240x240
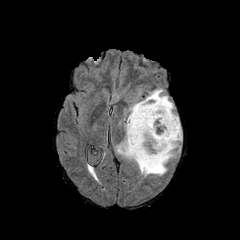
FLAIR MR image.
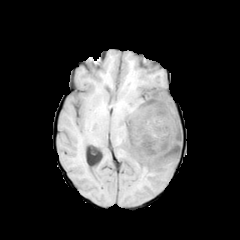
T1-weighted MRI.
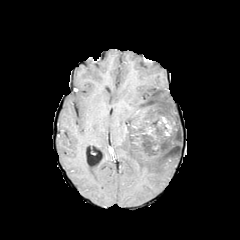
Post-contrast T1-weighted MR of the same slice.
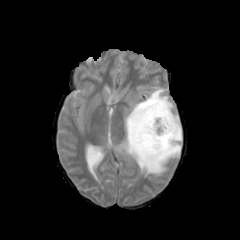
T2-weighted MRI.
- edema: box(115, 87, 182, 176); box(154, 123, 161, 135)
- enhancing tumor: box(160, 116, 174, 136); box(140, 126, 154, 135)
- non-enhancing tumor core: box(126, 96, 179, 160)